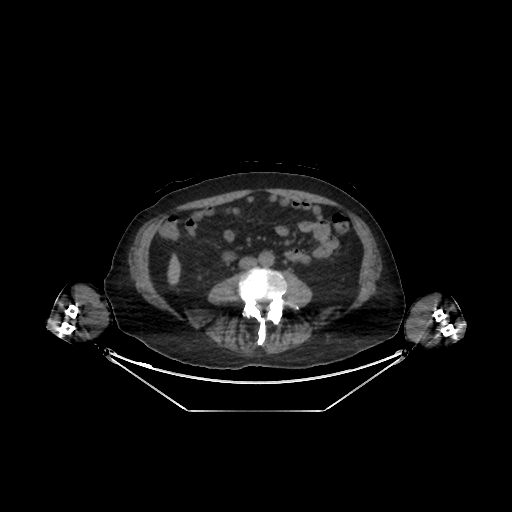
CT image, Image size 512x512
liver:
  - (168,255,179,283)